Slice index 77. Brain. 240x240 px.
FLAIR magnetic resonance.
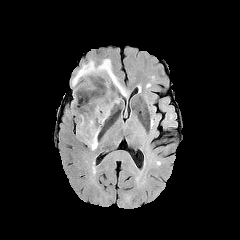
T1-weighted MR.
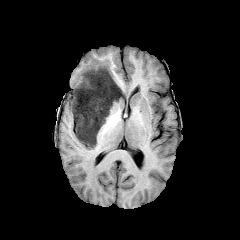
Post-contrast T1-weighted MR image.
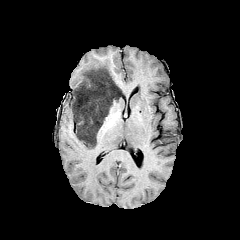
T2-weighted MRI.
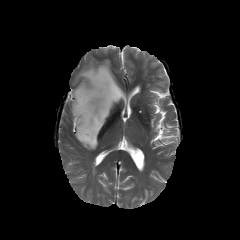
Edema: x1=94 y1=82 x2=103 y2=95, x1=72 y1=58 x2=113 y2=86.
Non-enhancing tumor core: x1=72 y1=67 x2=125 y2=147.